FLAIR MR image.
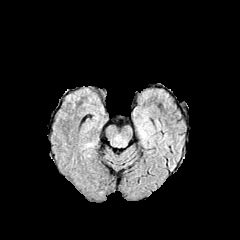
T1-weighted MRI.
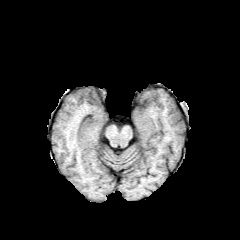
Post-contrast T1-weighted magnetic resonance.
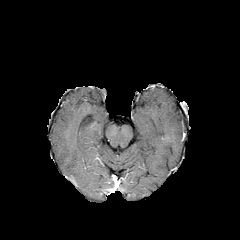
T2-weighted MR.
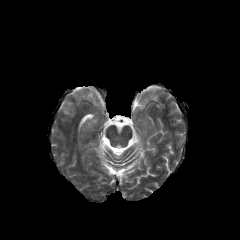
edema:
  - <box>86,144,93,156</box>